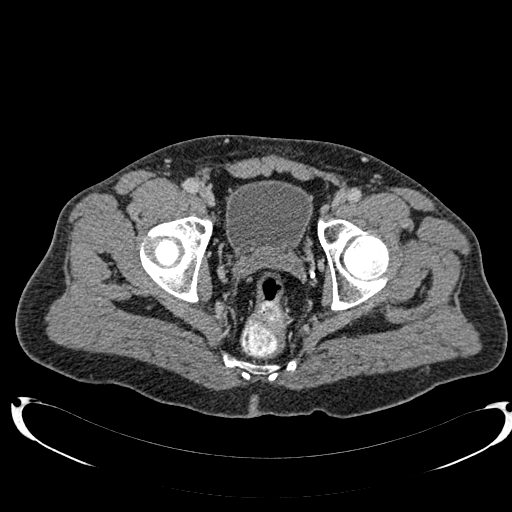

CT scan slice, Lower abdomen
urinary bladder: <bbox>225, 180, 312, 262</bbox>